Image size 512x512 | Image width 388 mm | CT slice 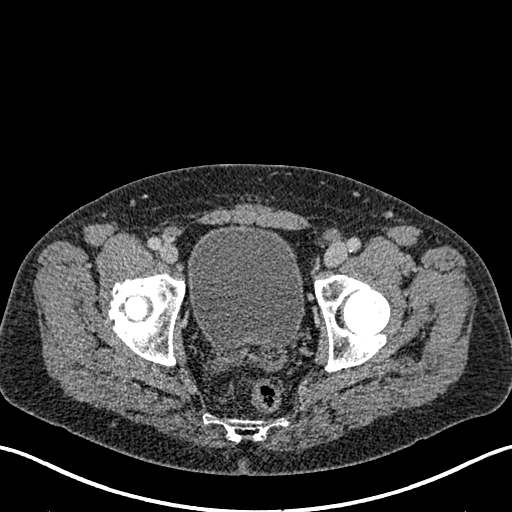 <segmentation>
  <urinary_bladder>x1=187, y1=223, x2=303, y2=346</urinary_bladder>
</segmentation>